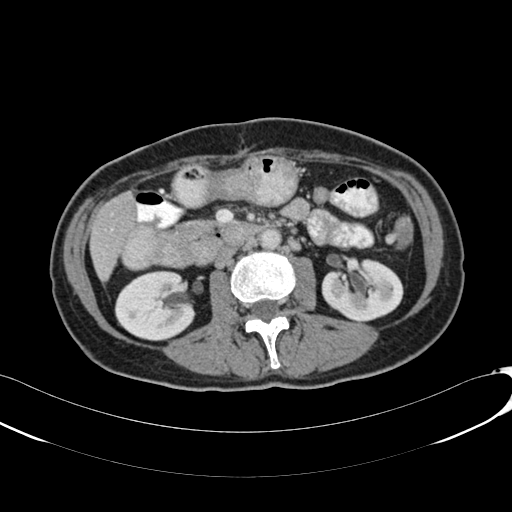
Abdomen | CT scan slice
Kidney at <bbox>116, 272, 193, 339</bbox>, <bbox>323, 260, 402, 320</bbox>.
Liver at <bbox>90, 191, 134, 281</bbox>.